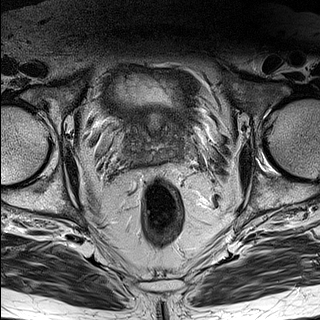
T2-weighted MR image.
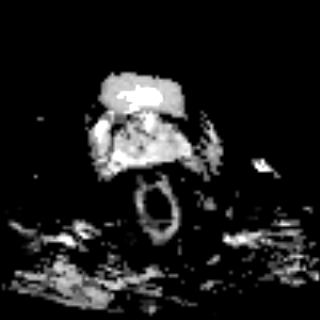
ADC magnetic resonance.
320x320
Segmented structures:
- prostate: [119, 116, 186, 169]